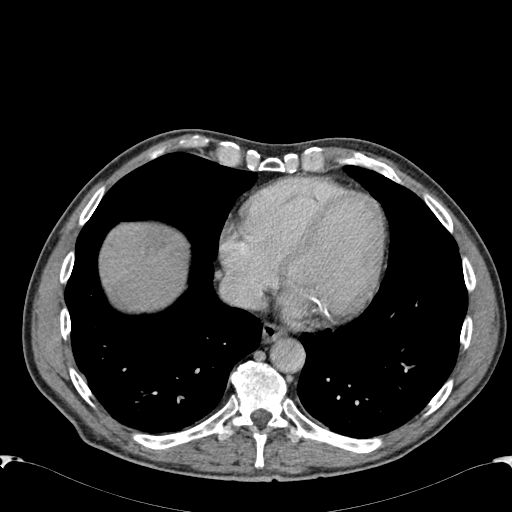

CT

The liver lesion lies within 146, 236, 164, 251. The liver is located at 100, 223, 187, 312.